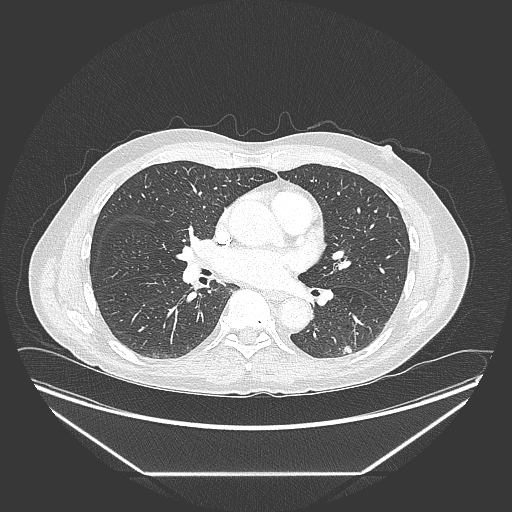

CT scan slice.

Lung tumor: {"x1": 342, "y1": 345, "x2": 352, "y2": 354}.